FLAIR MR.
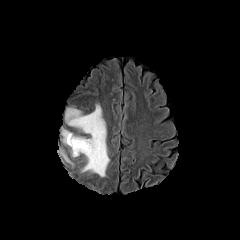
T1-weighted MRI.
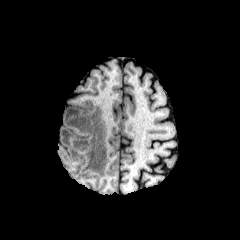
Post-contrast T1-weighted MR.
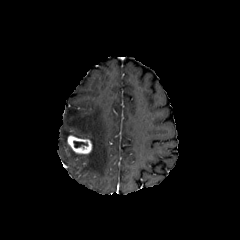
T2-weighted MR image.
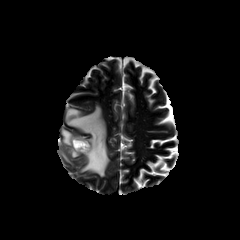
Head | Image size 240x240
Non-enhancing tumor core: bounding box x1=74 y1=140 x2=88 y2=147.
Edema: bounding box x1=65 y1=103 x2=110 y2=178, x1=61 y1=127 x2=72 y2=145.
Enhancing tumor: bounding box x1=66 y1=133 x2=93 y2=156.